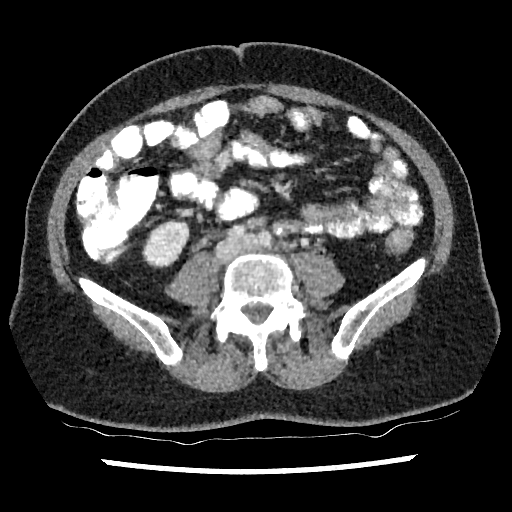 CT scan slice, Image size 512x512
Kidney: bounding box {"x1": 145, "y1": 222, "x2": 187, "y2": 265}.